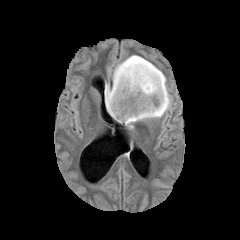
FLAIR MRI.
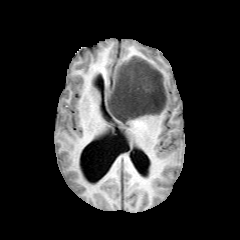
T1-weighted MR image of the same slice.
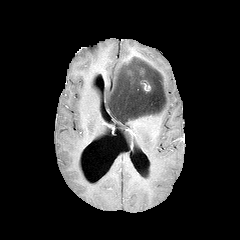
Same slice, post-contrast T1-weighted MR image.
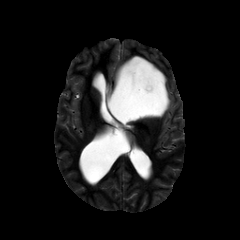
T2-weighted MR.
Edema: [x1=104, y1=53, x2=172, y2=130].
Enhancing tumor: [x1=141, y1=80, x2=150, y2=91].
Non-enhancing tumor core: [x1=107, y1=57, x2=167, y2=123].